CT scan slice, Slice index 8 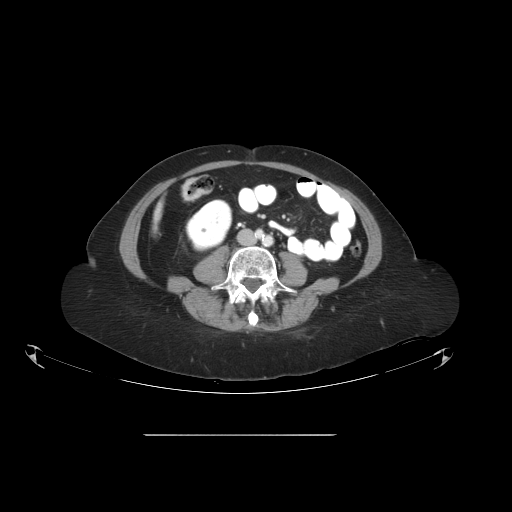

{"colon_tumor": ["left=180, top=176, right=211, bottom=201"]}